FLAIR MR.
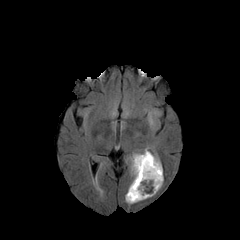
T1-weighted magnetic resonance.
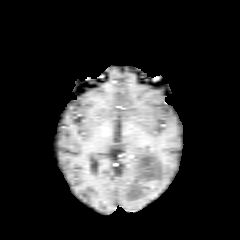
Post-contrast T1-weighted MR image.
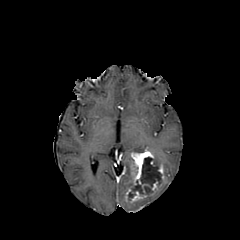
T2-weighted magnetic resonance.
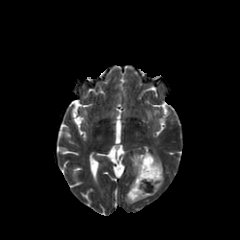
240x240
enhancing_tumor:
  - x1=124 y1=187 x2=147 y2=204
  - x1=131 y1=149 x2=154 y2=187
  - x1=152 y1=178 x2=158 y2=190
non-enhancing_tumor_core:
  - x1=132 y1=157 x2=161 y2=195
edema:
  - x1=151 y1=180 x2=163 y2=195
  - x1=129 y1=156 x2=136 y2=176
  - x1=138 y1=146 x2=161 y2=165